Slice 71/155 | Brain
FLAIR MRI.
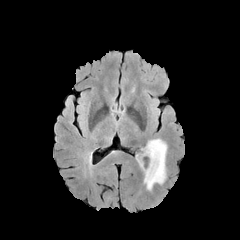
T1-weighted MRI.
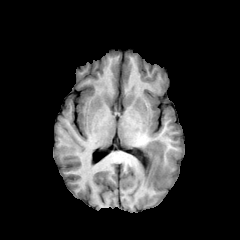
Post-contrast T1-weighted magnetic resonance.
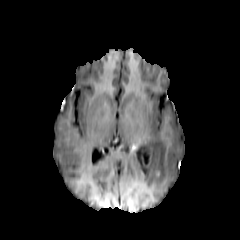
T2-weighted MR.
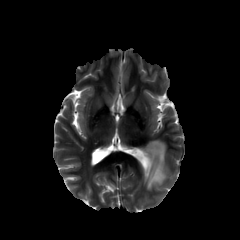
Edema at 153,106,159,122; 136,138,167,190.